FLAIR MR image.
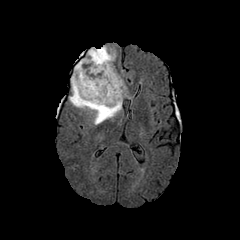
T1-weighted MR.
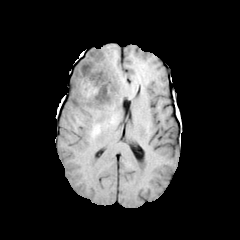
Post-contrast T1-weighted magnetic resonance.
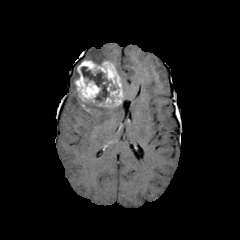
T2-weighted magnetic resonance.
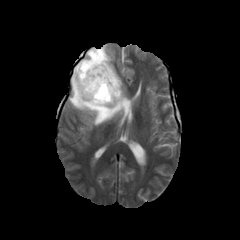
240x240 px.
<segmentation>
  <non-enhancing_tumor_core>81:67:108:101</non-enhancing_tumor_core>
  <edema>85:46:115:63, 69:76:122:125</edema>
  <enhancing_tumor>73:57:122:106</enhancing_tumor>
</segmentation>